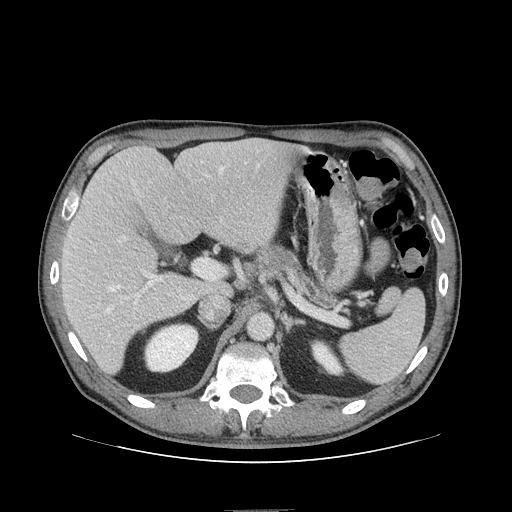
Computed tomography, Abdomen, 512x512
Pancreas — bbox=[255, 244, 338, 307].
Pancreatic tumor — bbox=[269, 248, 294, 269].